Slice index 59 | Head
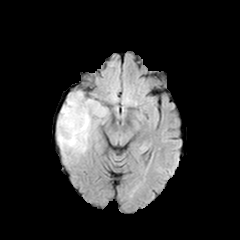
FLAIR MRI.
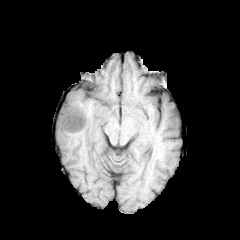
T1-weighted MR.
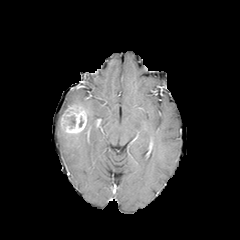
Same slice, post-contrast T1-weighted magnetic resonance.
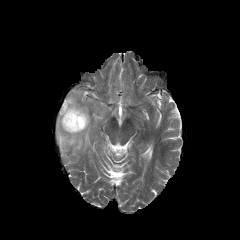
T2-weighted MR image.
Edema — <box>57,91,108,164</box>.
Enhancing tumor — <box>60,105,88,133</box>.